Image width 240 mm
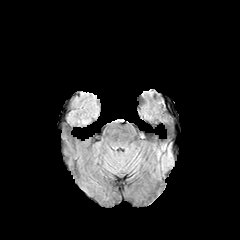
FLAIR MR image.
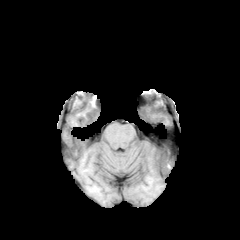
T1-weighted MR image.
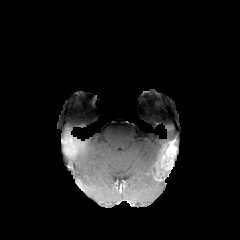
Post-contrast T1-weighted MR of the same slice.
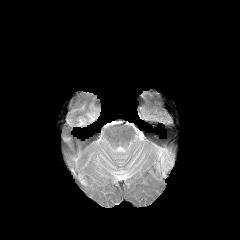
T2-weighted MR image of the same slice.
Non-enhancing tumor core: bounding box x1=153 y1=140 x2=178 y2=181.